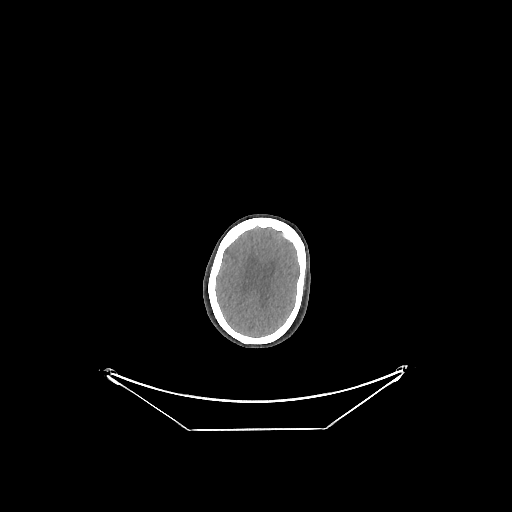
Head, 512x512 px, Computed tomography
The brain appears at (215, 227, 299, 337).